Hippocampus, Magnetic resonance

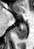 {"posterior_hippocampus": ["<bbox>15, 24, 27, 39</bbox>"]}